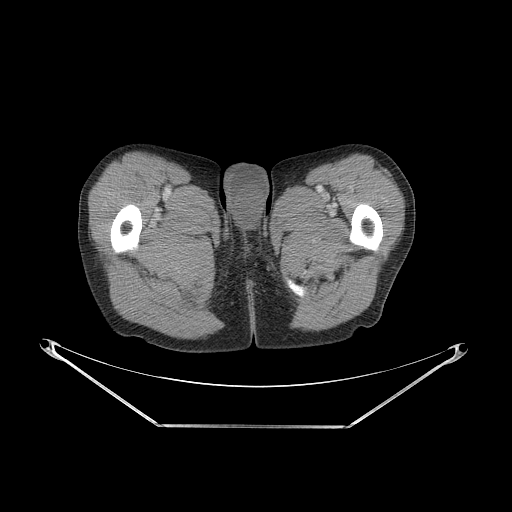
CT scan slice
Bone — region(111, 204, 141, 252); region(289, 281, 303, 295); region(350, 204, 382, 250).